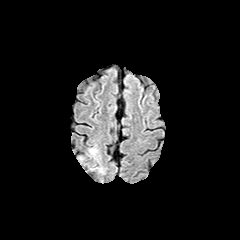
FLAIR MR image.
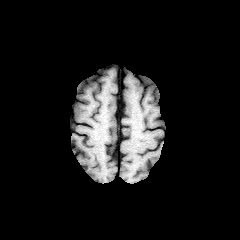
T1-weighted MRI of the same slice.
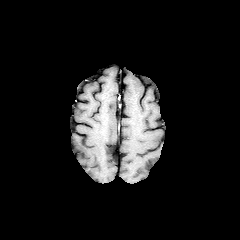
Post-contrast T1-weighted MR image.
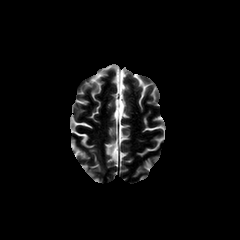
T2-weighted MR of the same slice.
Brain
Edema at <box>79,143,104,172</box>.